Slice index 83; Image width 422 mm; Computed tomography; Abdomen 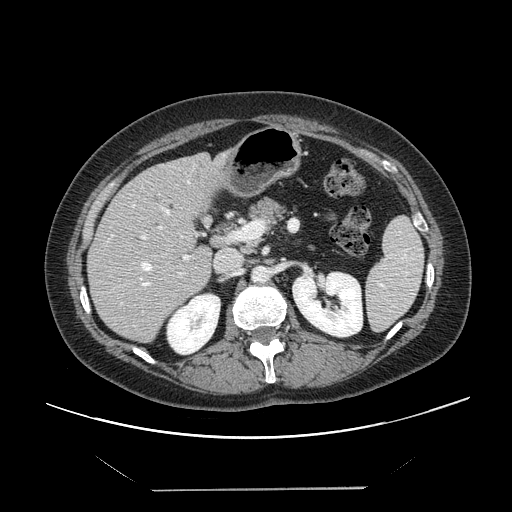
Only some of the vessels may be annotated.
11 hepatic vessel regions are bounded by box=[232, 220, 261, 239]; box=[215, 249, 241, 274]; box=[183, 254, 190, 261]; box=[181, 235, 183, 237]; box=[139, 277, 151, 287]; box=[107, 234, 112, 242]; box=[131, 203, 136, 208]; box=[158, 226, 163, 229]; box=[139, 260, 153, 272]; box=[140, 234, 148, 239]; box=[160, 206, 170, 215].